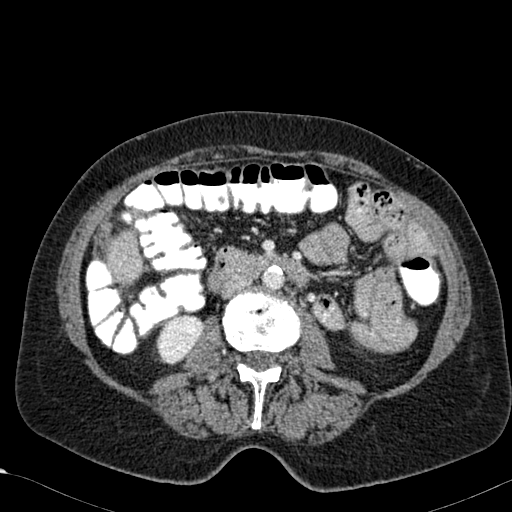

CT slice.
{"liver": ["[x1=108, y1=230, x2=140, y2=282]"], "kidney": ["[x1=356, y1=333, x2=368, y2=345]", "[x1=157, y1=308, x2=204, y2=363]"]}